CT slice. 512x512 px. Slice index 155.
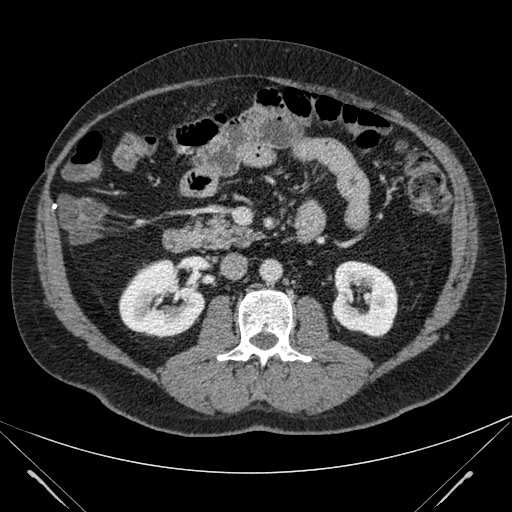

<segmentation>
  <kidney>bbox=[120, 260, 203, 336]; bbox=[333, 262, 396, 335]</kidney>
</segmentation>